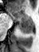 MRI, Medial temporal lobe

Segmented structures:
- posterior hippocampus: (x1=19, y1=22, x2=32, y2=33)
- anterior hippocampus: (x1=8, y1=11, x2=31, y2=21)